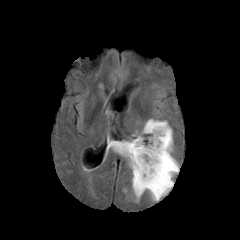
FLAIR magnetic resonance.
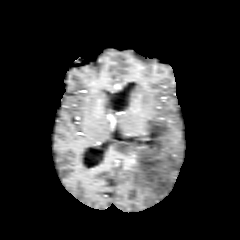
Same slice, T1-weighted MRI.
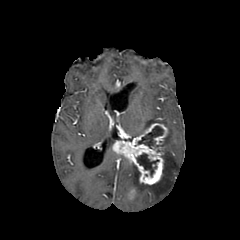
Post-contrast T1-weighted MR image of the same slice.
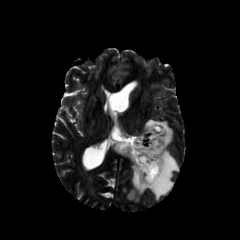
Same slice, T2-weighted MR image.
Brain.
3 non-enhancing tumor core regions appear at [135, 177, 152, 193], [138, 126, 162, 147], [137, 154, 158, 175]. 3 edema regions are bounded by [134, 119, 179, 202], [130, 163, 138, 187], [106, 136, 113, 152]. 2 enhancing tumor regions appear at [112, 123, 168, 185], [127, 187, 137, 200].